FLAIR MR image.
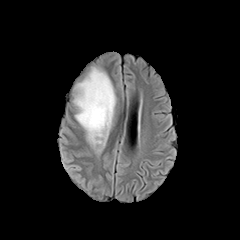
T1-weighted MR.
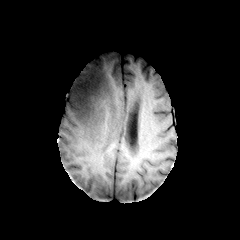
Post-contrast T1-weighted MRI.
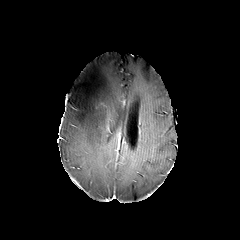
T2-weighted magnetic resonance.
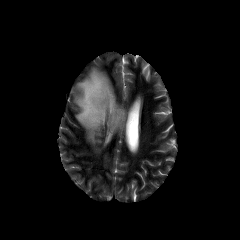
Segmented structures:
- non-enhancing tumor core: (88,80,97,103)
- edema: (73,66,117,151)